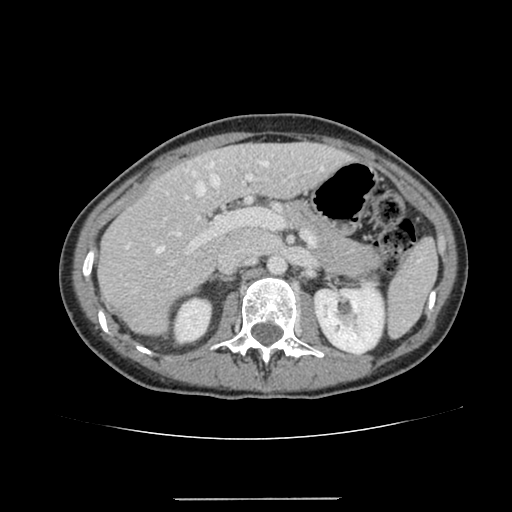 Abdomen | CT image | Image size 512x512

• liver: 96:142:349:333
• kidney: 315:283:383:353, 176:299:210:341